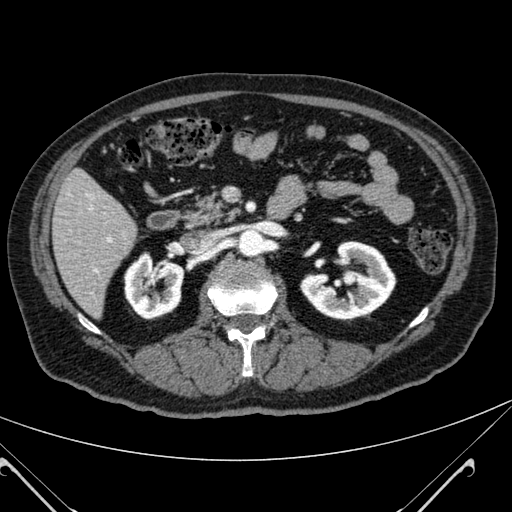

CT | 512x512
Liver — [51, 173, 134, 315].
Kidney — [302, 242, 394, 318], [125, 254, 182, 317].